Slice 62 of 130, MRI
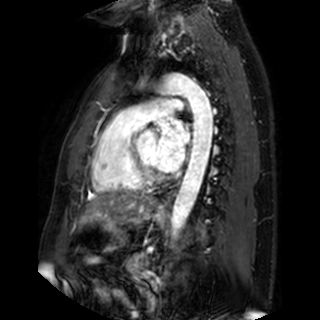
Left atrium: (155, 117, 189, 171).